Computed tomography. Field of view 407x407 mm.

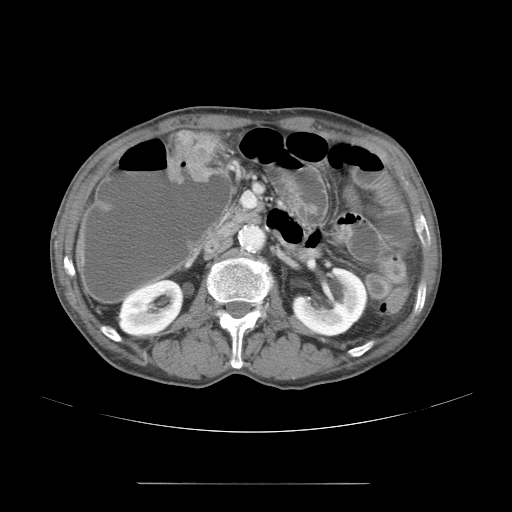

The colon tumor is at (167, 130, 219, 183).